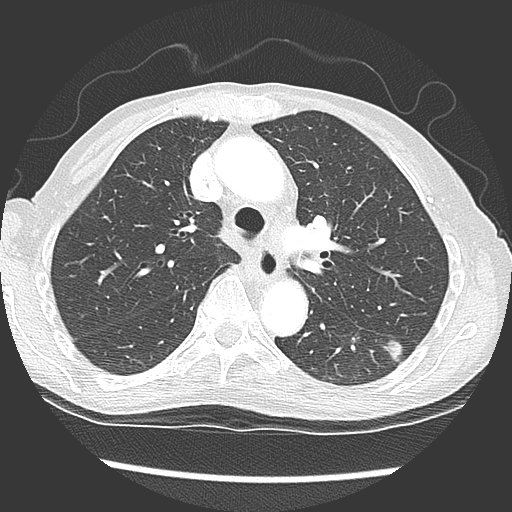 Lung | Computed tomography
lung tumor: [x1=385, y1=340, x2=403, y2=363]